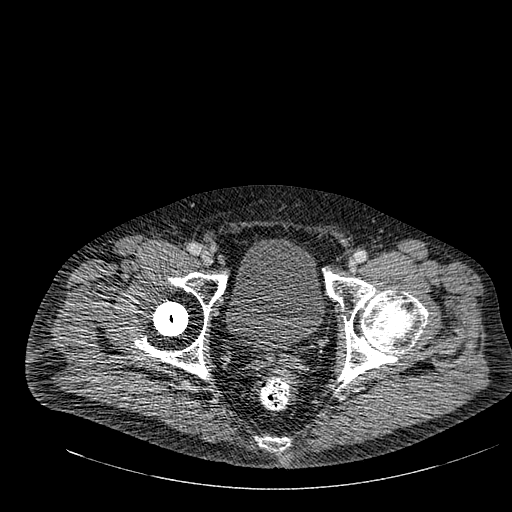
CT. Urinary bladder at x1=226 y1=239 x2=324 y2=351.